FLAIR MR image.
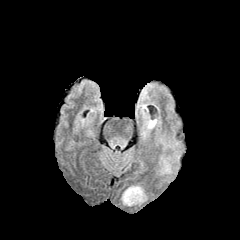
T1-weighted MR.
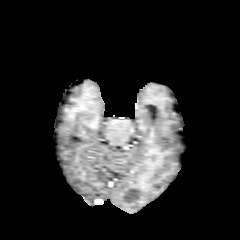
Post-contrast T1-weighted MR.
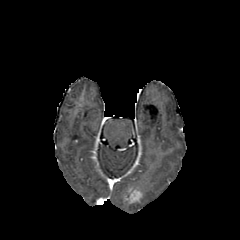
T2-weighted magnetic resonance.
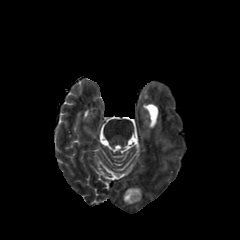
240x240 px
• enhancing tumor: [122, 185, 144, 205]